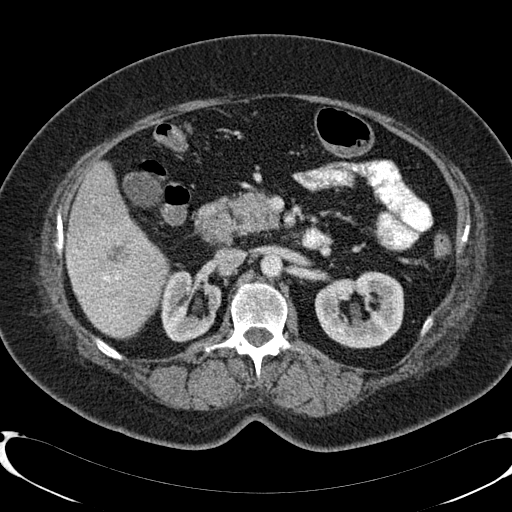

CT, Liver

<segmentation>
  <kidney>315,272,403,347; 160,266,220,341</kidney>
  <focal_liver_lesion>107,245,128,263</focal_liver_lesion>
  <liver>67,163,167,336</liver>
</segmentation>